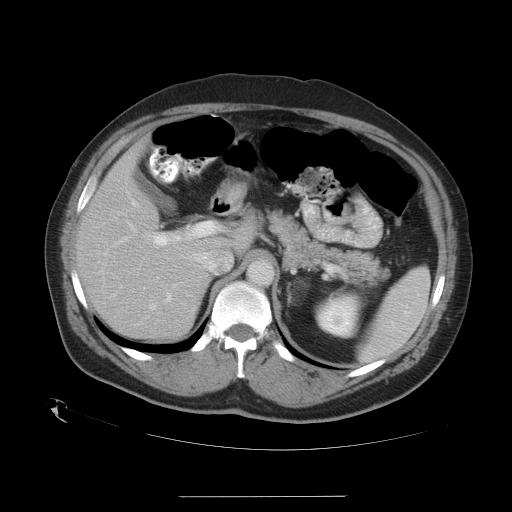
Abdomen. 512x512 px. CT slice. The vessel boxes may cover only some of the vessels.
Most prominent 15 of 17 hepatic vessel regions — region(173, 284, 176, 286); region(115, 242, 118, 244); region(197, 253, 204, 256); region(188, 234, 190, 236); region(130, 223, 132, 224); region(127, 192, 137, 206); region(119, 212, 122, 213); region(120, 285, 122, 287); region(143, 233, 146, 236); region(123, 236, 128, 241); region(150, 232, 155, 238); region(196, 261, 201, 267); region(110, 291, 117, 297); region(133, 229, 136, 232); region(194, 233, 202, 236).